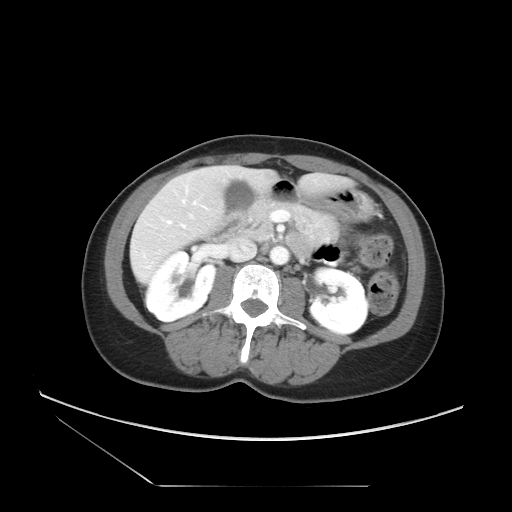 Abdomen. CT. 512x512 px.

Findings:
- pancreas: {"x1": 239, "y1": 200, "x2": 325, "y2": 245}
- pancreatic tumor: {"x1": 312, "y1": 214, "x2": 339, "y2": 247}